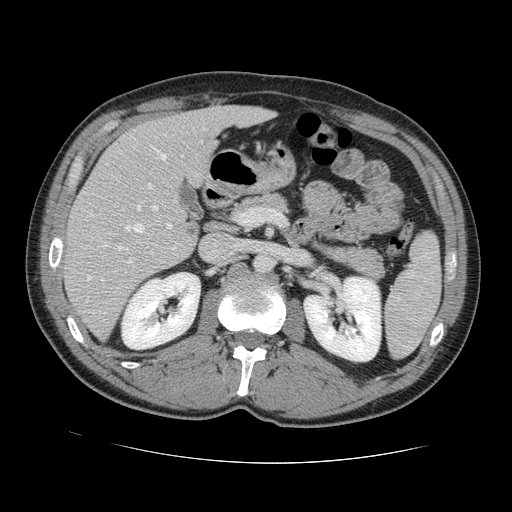
Liver; CT scan slice; 512x512

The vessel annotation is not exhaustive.
The top 15 hepatic vessel regions (of 19) appear at [x1=166, y1=223, x2=171, y2=227], [x1=148, y1=184, x2=152, y2=188], [x1=99, y1=241, x2=108, y2=247], [x1=202, y1=126, x2=205, y2=129], [x1=149, y1=251, x2=152, y2=254], [x1=118, y1=246, x2=127, y2=249], [x1=87, y1=212, x2=92, y2=217], [x1=137, y1=205, x2=139, y2=210], [x1=164, y1=134, x2=166, y2=135], [x1=86, y1=275, x2=90, y2=280], [x1=90, y1=312, x2=94, y2=313], [x1=152, y1=146, x2=164, y2=159], [x1=126, y1=258, x2=133, y2=262], [x1=125, y1=224, x2=142, y2=232], [x1=152, y1=206, x2=156, y2=210].